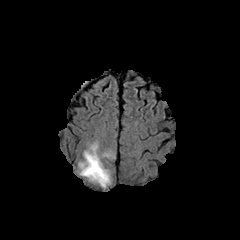
FLAIR magnetic resonance.
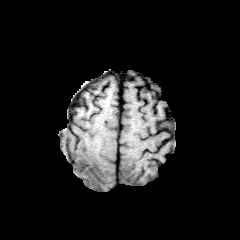
T1-weighted magnetic resonance.
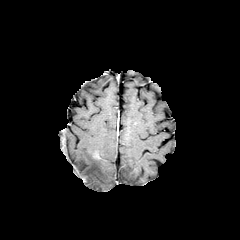
Post-contrast T1-weighted MRI.
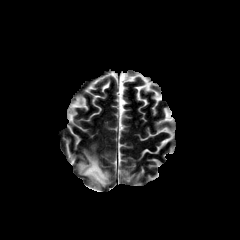
T2-weighted MR.
Head
* edema: bbox=[78, 143, 114, 188]